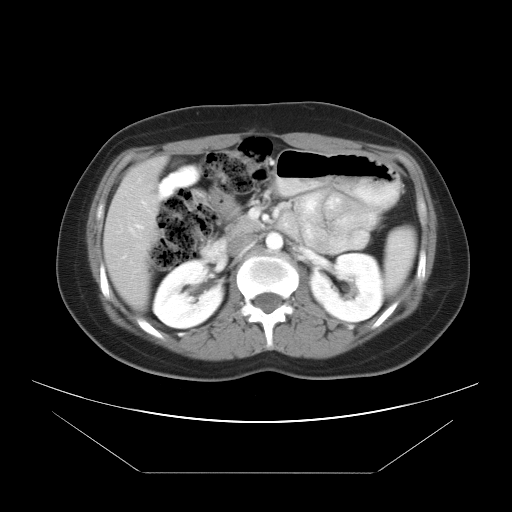 CT image; Abdomen
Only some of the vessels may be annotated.
liver_tumor:
  - <box>149,184,159,196</box>
hepatic_vessel:
  - <box>140,199,150,212</box>
  - <box>123,255,126,258</box>
  - <box>128,223,143,236</box>